Hippocampus; MR image 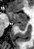 posterior hippocampus: (15,23,26,30) | anterior hippocampus: (6,11,27,22)